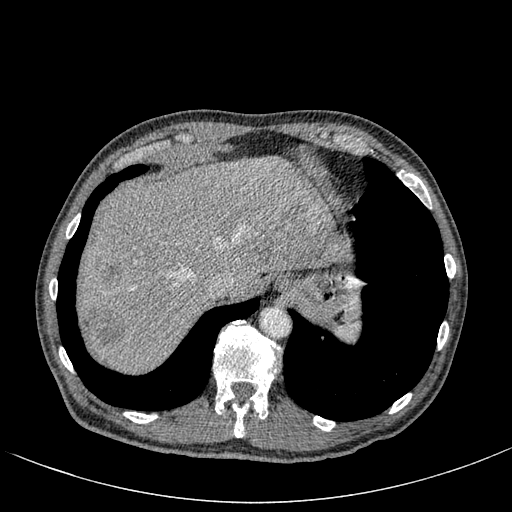

CT | 512x512 px
Findings:
- liver: [81, 155, 350, 372]
- focal liver lesion: [252, 250, 271, 262], [286, 201, 309, 222], [83, 304, 126, 346], [101, 266, 119, 283]